Field of view 240 mm wide, 1.00 mm slice spacing, Brain
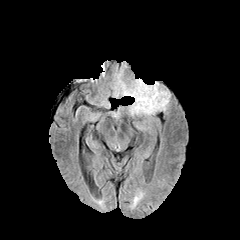
FLAIR MRI.
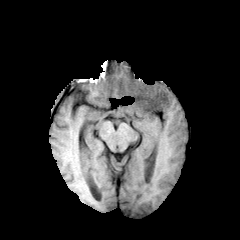
T1-weighted MR of the same slice.
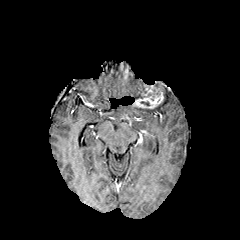
Post-contrast T1-weighted magnetic resonance.
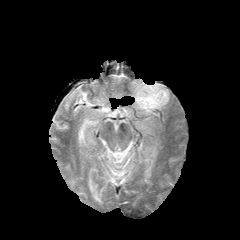
T2-weighted MR.
• edema: 113, 74, 144, 99; 134, 85, 170, 114
• enhancing tumor: 135, 82, 163, 109